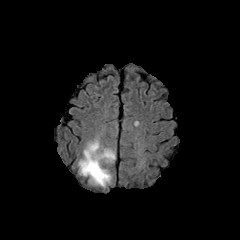
FLAIR MR.
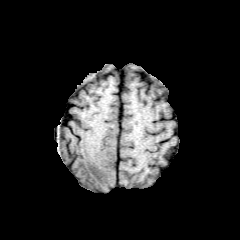
Same slice, T1-weighted MR.
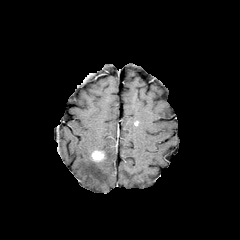
Same slice, post-contrast T1-weighted magnetic resonance.
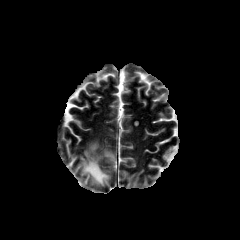
Same slice, T2-weighted magnetic resonance.
Head, Image size 240x240
enhancing tumor: [91,150,104,161] | edema: [77,138,115,187]